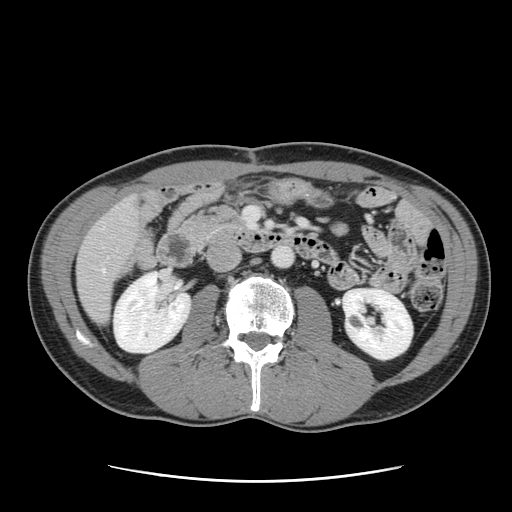 CT image; Liver

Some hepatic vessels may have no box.
<segmentation>
  <hepatic_vessel>(102,269,104,273)</hepatic_vessel>
</segmentation>